Head | Slice index 61
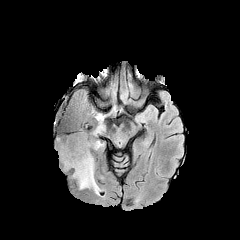
FLAIR MR image.
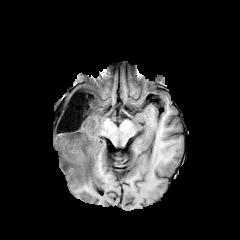
T1-weighted MRI of the same slice.
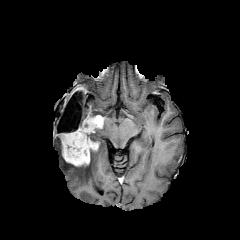
Post-contrast T1-weighted MR image.
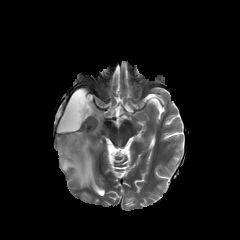
T2-weighted MR image.
Annotated regions:
- non-enhancing tumor core: 83 127 100 144, 64 161 85 167, 61 132 75 149, 79 122 92 131, 71 94 86 120
- edema: 90 125 105 141, 73 142 103 194
- enhancing tumor: 86 115 103 131, 62 128 98 166